CT slice. 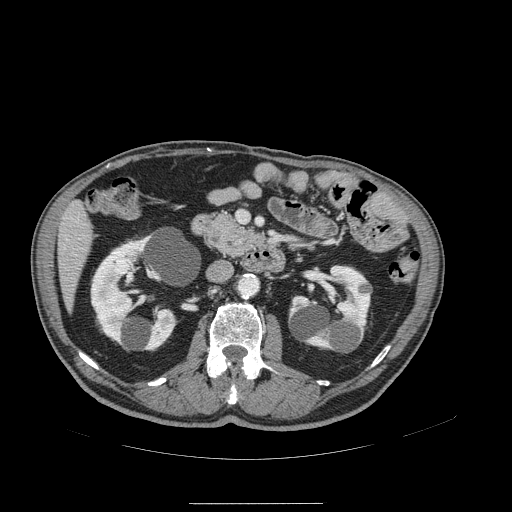
pancreas: box(204, 210, 283, 259)